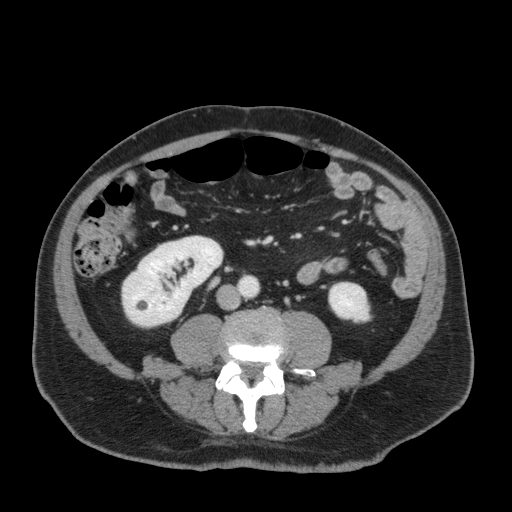 Image size 512x512 | CT scan slice | Abdomen
Kidney: bounding box <bbox>329, 283, 368, 320</bbox>, <bbox>122, 236, 222, 325</bbox>.